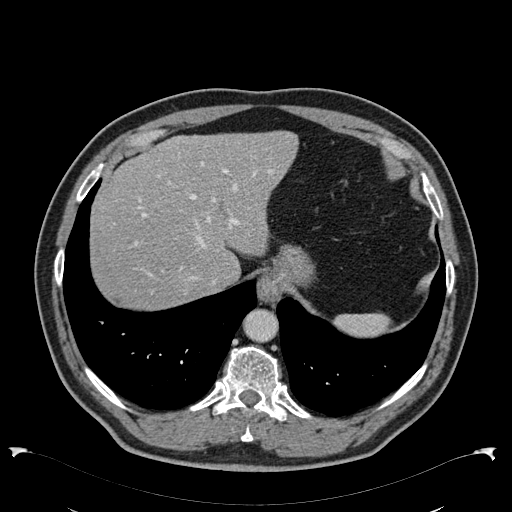

CT scan slice.
liver: bbox(90, 131, 298, 308)